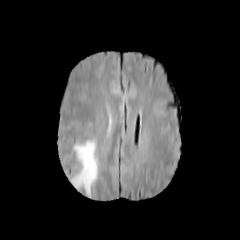
FLAIR MRI.
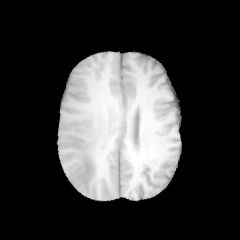
T1-weighted MR of the same slice.
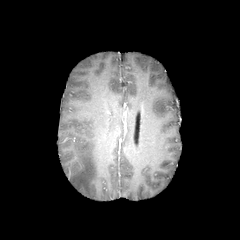
Post-contrast T1-weighted MRI.
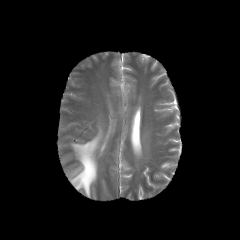
T2-weighted MR.
Brain
Edema: bounding box box=[71, 129, 102, 196].